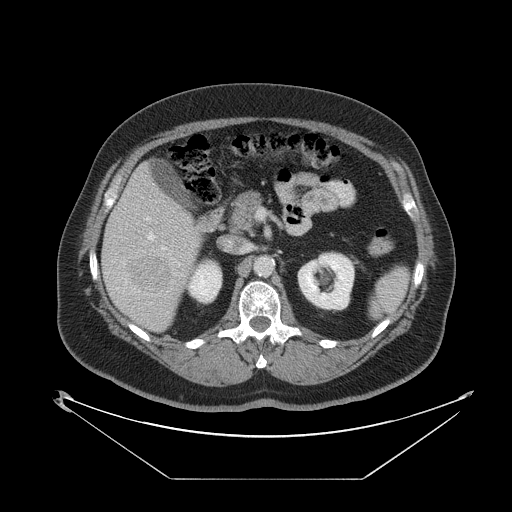

CT scan slice

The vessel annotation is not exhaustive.
Annotated regions:
• hepatic vessel: region(162, 247, 166, 249); region(145, 217, 150, 219); region(148, 234, 153, 240)
• liver tumor: region(128, 255, 170, 292)